CT scan slice.
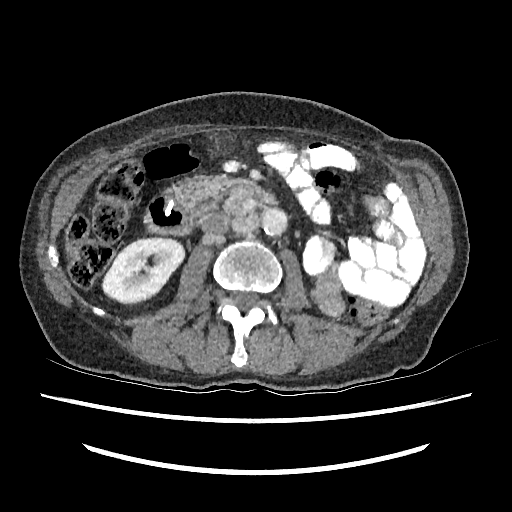
Kidney = l=103, t=238, r=184, b=302.